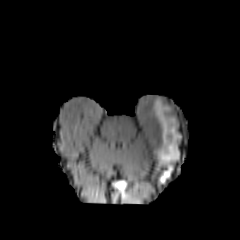
FLAIR MRI.
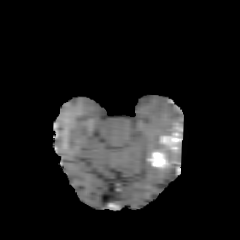
T1-weighted MR image.
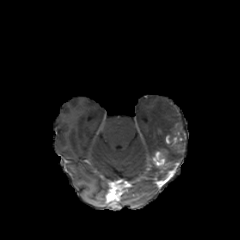
Post-contrast T1-weighted MRI.
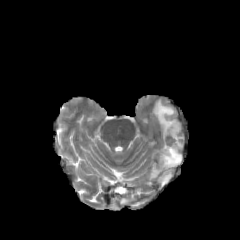
T2-weighted MRI.
Head.
- edema: [152, 97, 184, 168]
- enhancing tumor: [165, 131, 182, 146], [153, 150, 167, 167]
- non-enhancing tumor core: [161, 152, 170, 166], [168, 125, 183, 140]